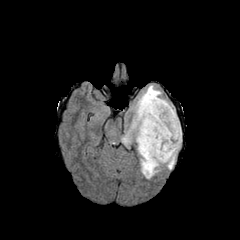
FLAIR MR.
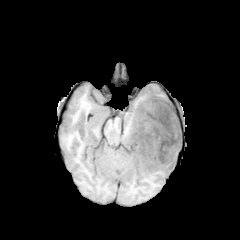
T1-weighted MR image of the same slice.
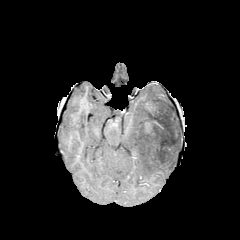
Post-contrast T1-weighted MR image of the same slice.
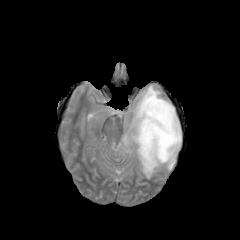
Same slice, T2-weighted MR image.
240x240 px. Head.
non-enhancing tumor core: <box>142,96,177,157</box> | edema: <box>121,85,181,178</box>